FLAIR MR.
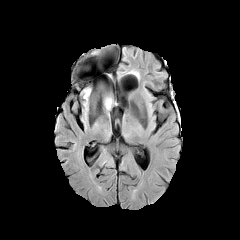
T1-weighted magnetic resonance.
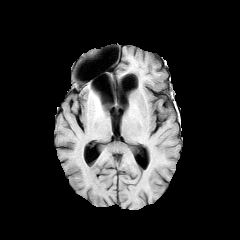
Post-contrast T1-weighted MR image.
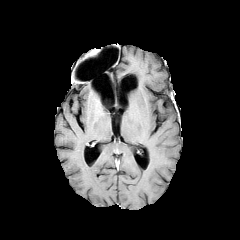
T2-weighted MR image.
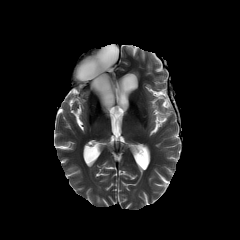
edema: (84, 88, 90, 99)